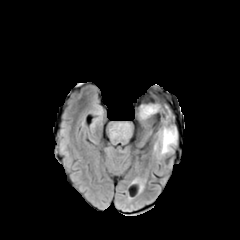
FLAIR magnetic resonance.
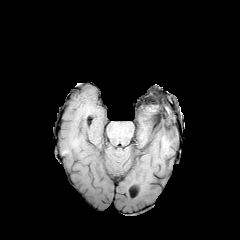
T1-weighted MR image.
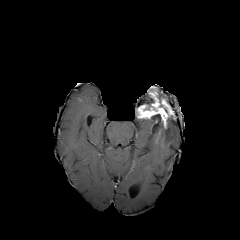
Post-contrast T1-weighted MRI.
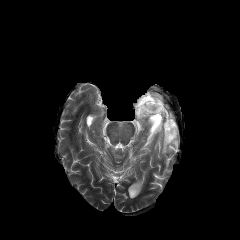
T2-weighted magnetic resonance.
The edema is bounded by {"x1": 152, "y1": 118, "x2": 177, "y2": 159}. The non-enhancing tumor core is located at {"x1": 157, "y1": 119, "x2": 175, "y2": 146}. The enhancing tumor is at {"x1": 136, "y1": 96, "x2": 172, "y2": 129}.